CT scan slice | Field of view 375x375 mm

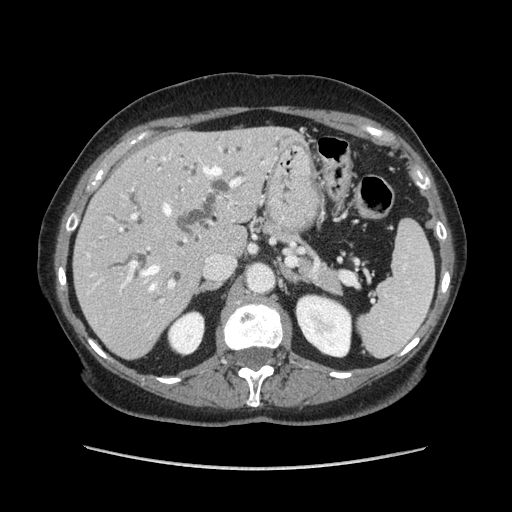
The pancreas is located at (298,249,344,295).